FLAIR magnetic resonance.
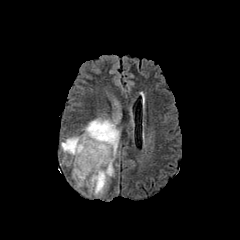
T1-weighted magnetic resonance.
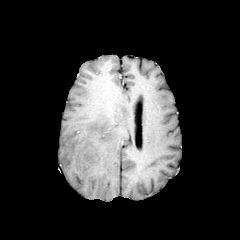
Post-contrast T1-weighted MR.
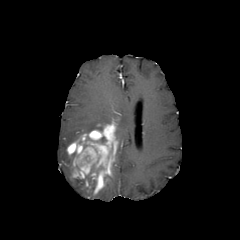
T2-weighted MR image.
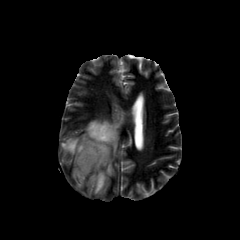
240x240, Brain
* non-enhancing tumor core: 77,164,102,181
* edema: 116,128,120,140; 61,136,80,155; 82,117,111,133; 88,180,107,197
* enhancing tumor: 67,120,118,193